512x512 | CT scan slice

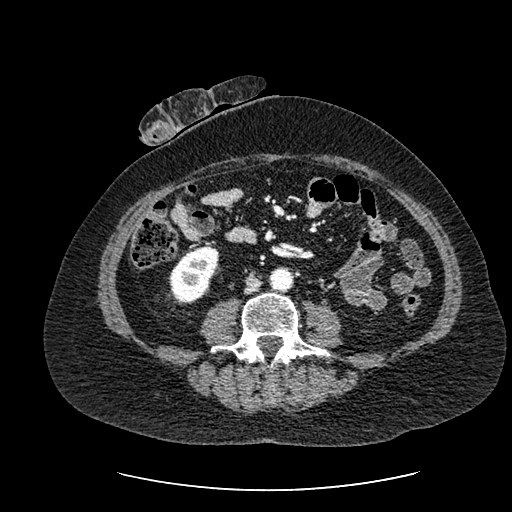

<segmentation>
  <kidney>[x1=170, y1=247, x2=217, y2=302]</kidney>
</segmentation>